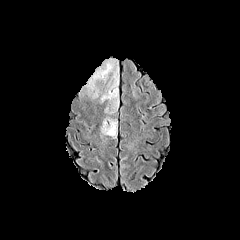
FLAIR magnetic resonance.
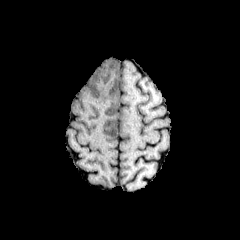
Same slice, T1-weighted MRI.
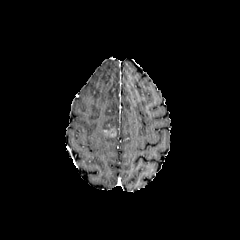
Post-contrast T1-weighted MR of the same slice.
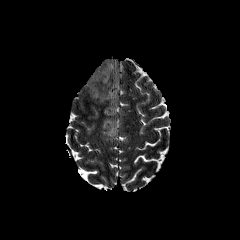
T2-weighted magnetic resonance of the same slice.
Brain; 240x240
edema: [90,63,113,89], [101,66,119,110]